Slice 305 of 761, CT scan slice 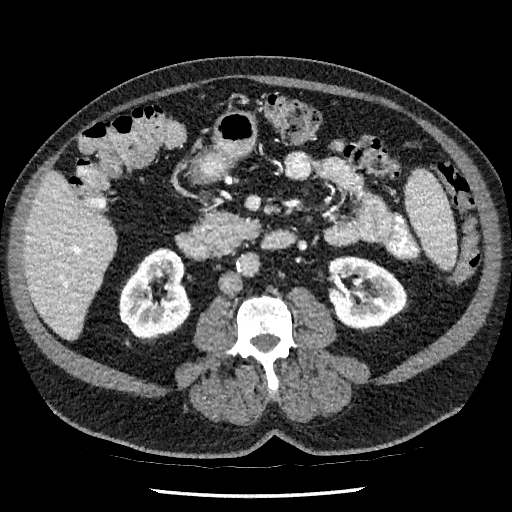 2 kidney regions appear at [120,250,189,337], [330,257,405,327]. The liver is located at [24,171,115,339].